Slice 27/101; 512x512 px; CT scan slice

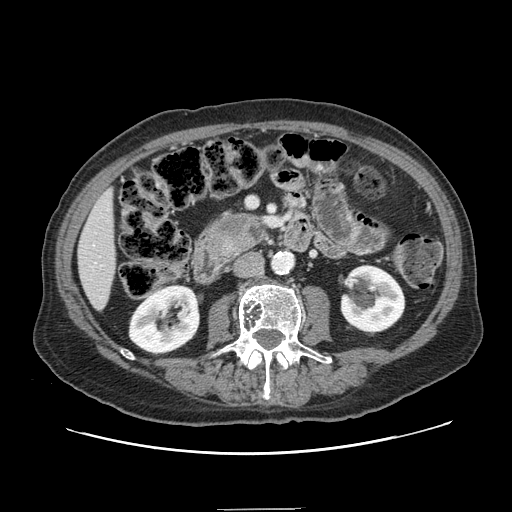 pancreatic_tumor:
  - box=[215, 214, 251, 237]
pancreas:
  - box=[208, 211, 265, 256]